CT slice. Image size 512x512. 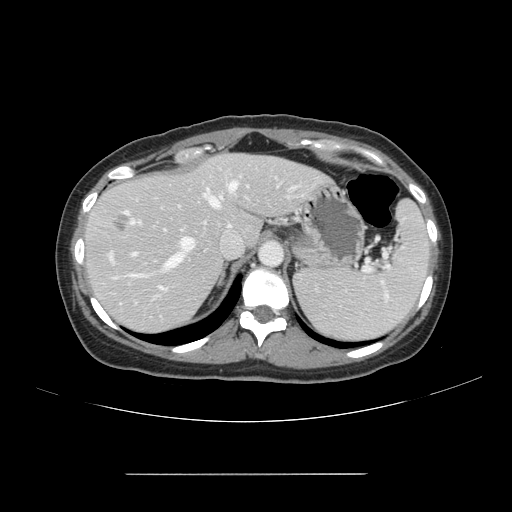

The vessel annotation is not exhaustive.
10 hepatic vessel regions are located at (124, 211, 128, 214), (110, 253, 112, 259), (220, 196, 221, 198), (204, 188, 219, 207), (165, 237, 193, 268), (229, 181, 236, 190), (128, 274, 145, 276), (291, 187, 294, 189), (131, 220, 140, 223), (132, 252, 136, 255). The liver tumor is at (113, 215, 128, 231).